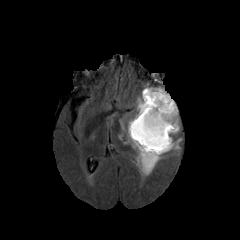
FLAIR MRI.
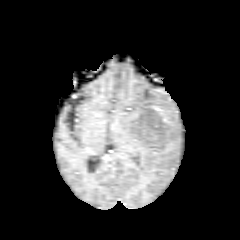
Same slice, T1-weighted MRI.
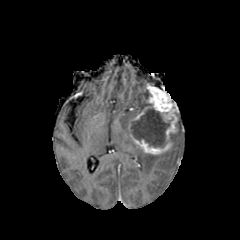
Post-contrast T1-weighted MR image.
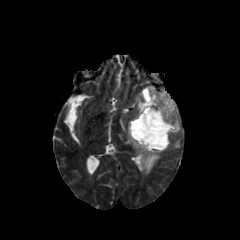
T2-weighted MR image.
Head.
2 non-enhancing tumor core regions are bounded by {"x1": 131, "y1": 103, "x2": 169, "y2": 147}, {"x1": 143, "y1": 90, "x2": 149, "y2": 100}. 4 edema regions appear at {"x1": 127, "y1": 122, "x2": 136, "y2": 148}, {"x1": 137, "y1": 148, "x2": 162, "y2": 175}, {"x1": 162, "y1": 122, "x2": 181, "y2": 153}, {"x1": 136, "y1": 89, "x2": 144, "y2": 113}. The enhancing tumor lies within {"x1": 128, "y1": 85, "x2": 178, "y2": 155}.